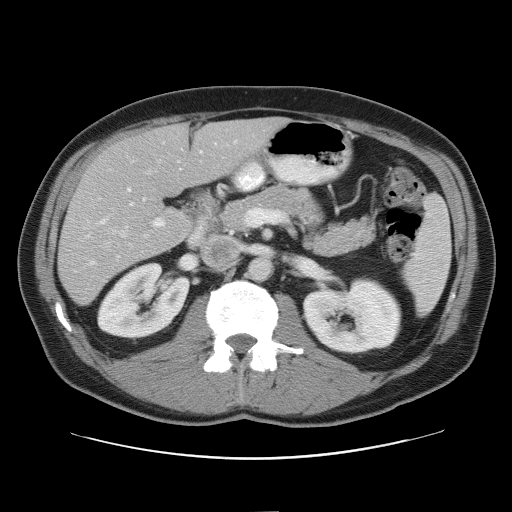 CT scan slice; Liver
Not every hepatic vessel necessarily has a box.
partial: true
hepatic_vessel:
  # 15 of 20 shown
  - <box>214,143,216,145</box>
  - <box>98,219,105,224</box>
  - <box>103,242,109,248</box>
  - <box>83,233,91,238</box>
  - <box>131,160,134,162</box>
  - <box>152,219,164,227</box>
  - <box>157,160,160,162</box>
  - <box>116,255,118,258</box>
  - <box>129,202,132,205</box>
  - <box>233,141,236,143</box>
  - <box>142,198,145,201</box>
  - <box>147,171,151,174</box>
  - <box>127,188,130,191</box>
  - <box>112,227,126,236</box>
  - <box>88,261,95,265</box>